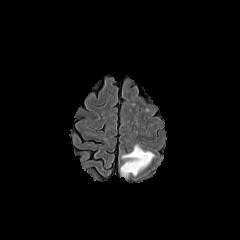
FLAIR magnetic resonance.
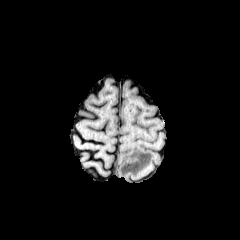
T1-weighted MRI.
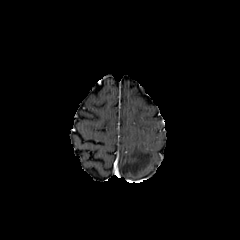
Same slice, post-contrast T1-weighted MRI.
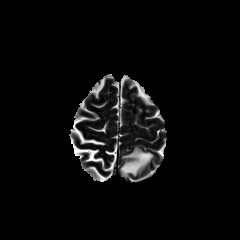
Same slice, T2-weighted MRI.
Brain; Image size 240x240
The edema is located at [120, 144, 154, 179].